Slice 99 of 836. Computed tomography.

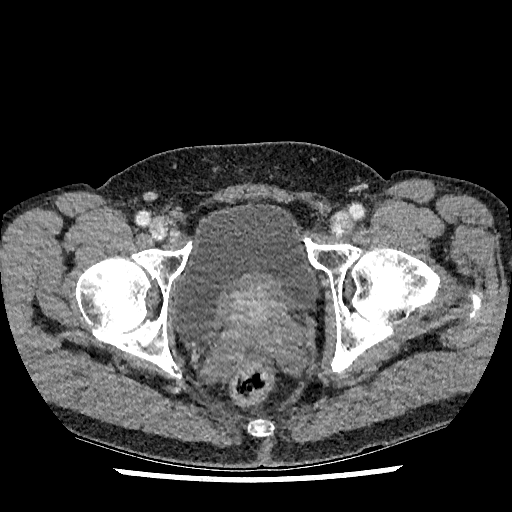
urinary bladder: [175,204,319,343]